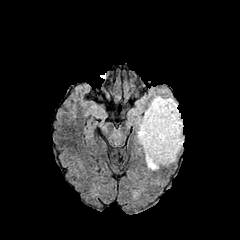
FLAIR magnetic resonance.
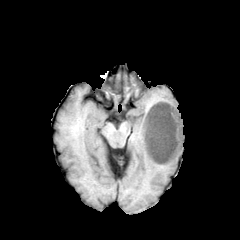
Same slice, T1-weighted magnetic resonance.
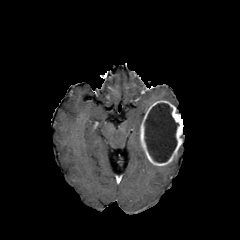
Post-contrast T1-weighted MRI.
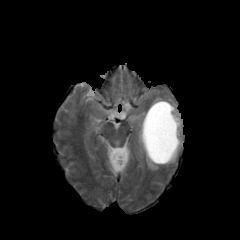
T2-weighted MR image.
Brain.
The enhancing tumor is at 139,100,183,166. 2 edema regions are bounded by 136,115,159,170; 149,93,177,107. The non-enhancing tumor core lies within 145,103,177,162.